Brain
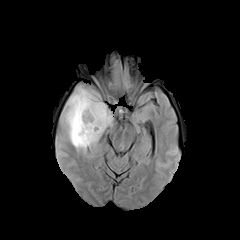
FLAIR MR.
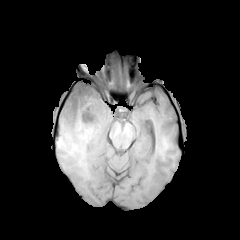
Same slice, T1-weighted MR.
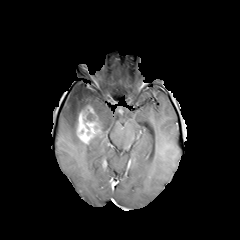
Post-contrast T1-weighted MR of the same slice.
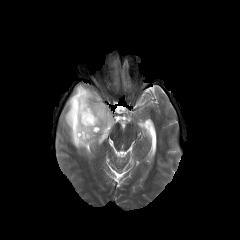
T2-weighted MR.
Non-enhancing tumor core: (left=79, top=105, right=99, bottom=124).
Enhancing tumor: (left=76, top=112, right=102, bottom=144).
Edema: (left=56, top=137, right=64, bottom=160), (left=60, top=84, right=113, bottom=153).